CT; Image size 512x512 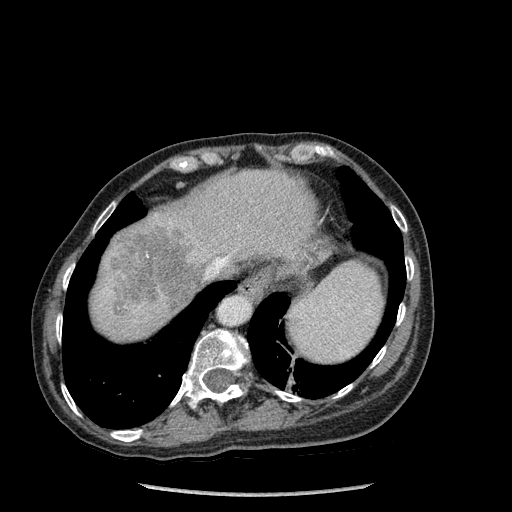 hepatic_lesion:
  - x1=112, y1=232, x2=200, y2=308
  - x1=114, y1=301, x2=125, y2=315
bone:
  - x1=396, y1=303, x2=405, y2=325
  - x1=92, y1=202, x2=115, y2=233
  - x1=170, y1=329, x2=249, y2=407
  - x1=62, y1=263, x2=74, y2=289
  - x1=110, y1=429, x2=142, y2=441
  - x1=275, y1=390, x2=300, y2=402
  - x1=56, y1=314, x2=62, y2=342
  - x1=405, y1=256, x2=414, y2=280
  - x1=391, y1=206, x2=407, y2=231
  - x1=61, y1=384, x2=80, y2=415
  - x1=334, y1=384, x2=352, y2=398
  - x1=370, y1=346, x2=386, y2=367
lung:
  - x1=247, y1=167, x2=405, y2=398
  - x1=62, y1=192, x2=235, y2=428
liver:
  - x1=90, y1=169, x2=319, y2=342